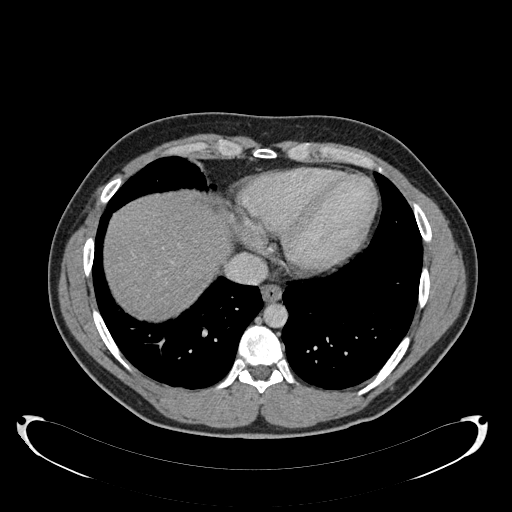 CT image | Liver
liver: <box>105,193,231,317</box>